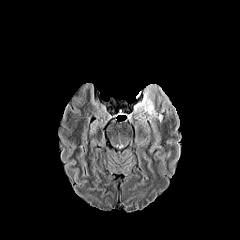
FLAIR magnetic resonance.
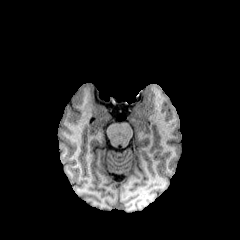
T1-weighted MR.
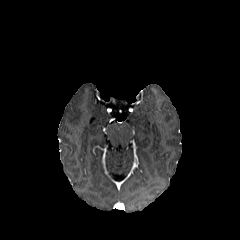
Same slice, post-contrast T1-weighted magnetic resonance.
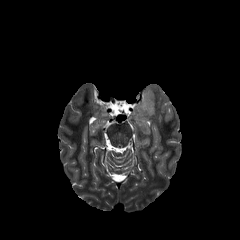
T2-weighted MR image.
Brain
<segmentation>
  <edema>[x1=127, y1=84, x2=155, y2=133]</edema>
</segmentation>